240x240
FLAIR magnetic resonance.
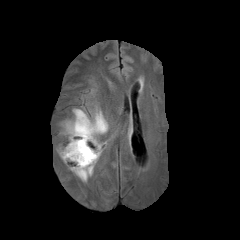
T1-weighted MRI.
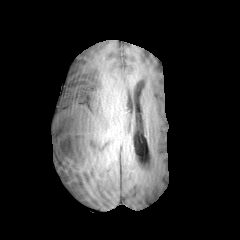
Post-contrast T1-weighted magnetic resonance.
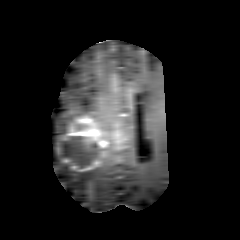
T2-weighted MR.
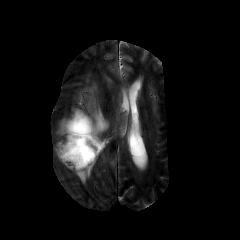
Non-enhancing tumor core: bounding box left=68, top=120, right=83, bottom=132; left=58, top=134, right=104, bottom=171.
Edema: bounding box left=60, top=108, right=108, bottom=135; left=73, top=171, right=92, bottom=181.
Enhancing tumor: bounding box left=67, top=117, right=105, bottom=148.